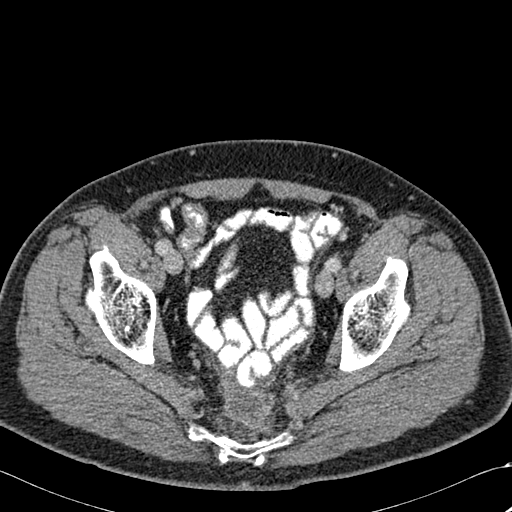
CT scan slice
3 bone regions are bounded by (86,246,156,364), (189,427,287,464), (340,257,409,371).